CT scan slice | 512x512 | Liver

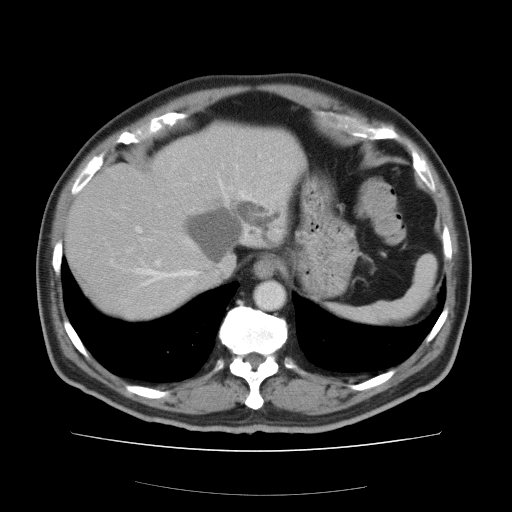 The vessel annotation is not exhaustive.
Hepatic vessel: bounding box rect(224, 192, 227, 201); rect(110, 260, 111, 261); rect(136, 268, 196, 283); rect(183, 238, 194, 248); rect(218, 179, 223, 191).